CT slice; Liver 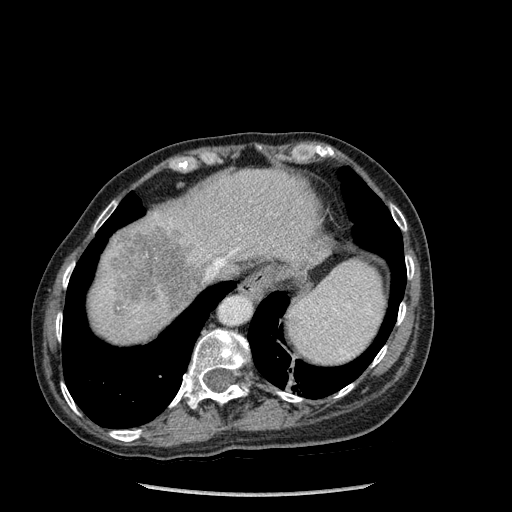
{"focal_liver_lesion": ["113:301:125:314", "111:232:201:310"], "lung": ["62:192:235:428", "248:167:406:398"], "liver": ["229:265:239:275", "87:169:327:344"], "bone": ["93:200:116:232", "169:329:249:408", "109:430:141:441", "390:204:406:230", "405:255:414:279", "62:262:74:287", "335:384:353:397", "56:313:62:340", "397:302:406:324", "276:391:302:402", "372:346:387:366", "61:383:78:414"]}